512x512 px, CT image 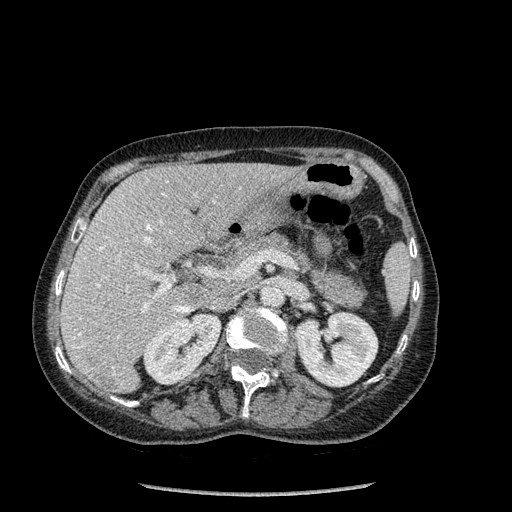

bone:
  - box(412, 280, 419, 300)
  - box(231, 364, 277, 417)
  - box(408, 238, 416, 257)
  - box(367, 375, 380, 382)
  - box(71, 231, 80, 243)
  - box(55, 346, 70, 373)
  - box(55, 270, 64, 296)
  - box(110, 396, 138, 406)
  - box(226, 306, 288, 357)
  - box(396, 335, 407, 353)
liver:
  - box(61, 163, 301, 393)
focal_liver_lesion:
  - box(90, 357, 117, 388)
  - box(183, 289, 204, 303)
kidney:
  - box(295, 312, 377, 386)
  - box(144, 314, 220, 383)